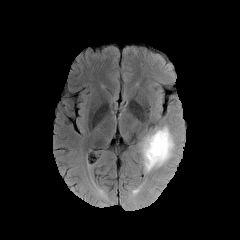
FLAIR MR image.
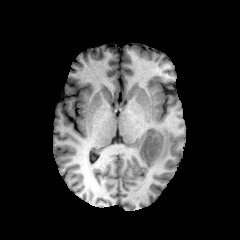
T1-weighted MRI.
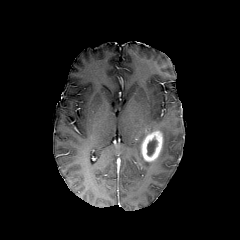
Post-contrast T1-weighted MRI of the same slice.
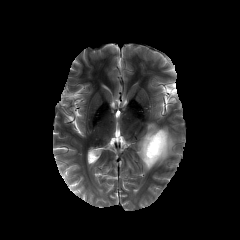
Same slice, T2-weighted MR image.
Brain
Annotated regions:
• non-enhancing tumor core: (147,138,157,156)
• enhancing tumor: (141,131,162,161)
• edema: (139,125,174,174)